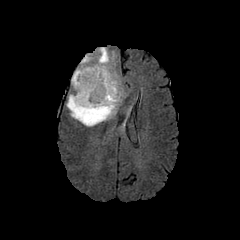
FLAIR MRI.
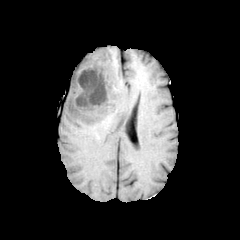
T1-weighted MR image.
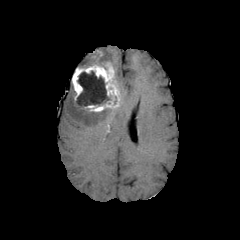
Same slice, post-contrast T1-weighted magnetic resonance.
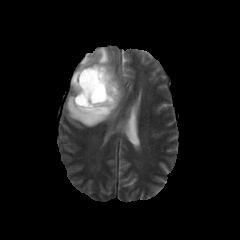
T2-weighted MR.
Head
enhancing tumor: <bbox>71, 50, 120, 111</bbox> | edema: <bbox>97, 47, 111, 65</bbox>, <bbox>80, 53, 94, 65</bbox>, <bbox>66, 91, 116, 127</bbox> | non-enhancing tumor core: <bbox>75, 71, 111, 107</bbox>